240x240 px.
FLAIR magnetic resonance.
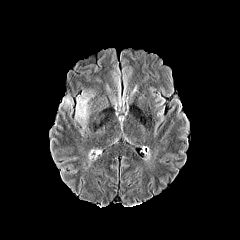
T1-weighted MR image.
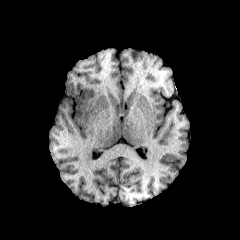
Post-contrast T1-weighted MR image.
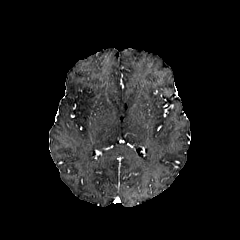
T2-weighted MRI.
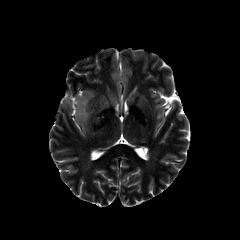
edema: [59,98,73,113], [74,94,90,131]